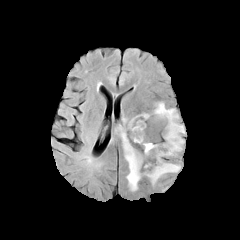
FLAIR MR.
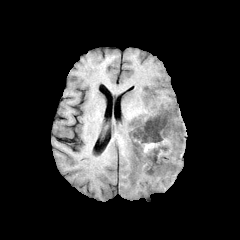
T1-weighted magnetic resonance.
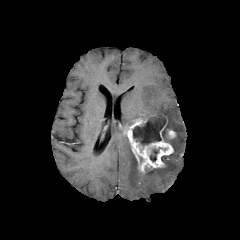
Same slice, post-contrast T1-weighted MR.
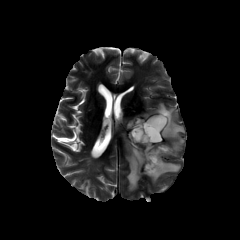
T2-weighted MR.
Head.
edema: <bbox>144, 162, 180, 183</bbox>, <bbox>148, 102, 184, 156</bbox>, <bbox>115, 125, 140, 190</bbox> | enhancing tumor: <bbox>127, 118, 173, 171</bbox> | non-enhancing tumor core: <bbox>132, 118, 175, 152</bbox>, <bbox>149, 147, 166, 162</bbox>